Computed tomography; 512x512
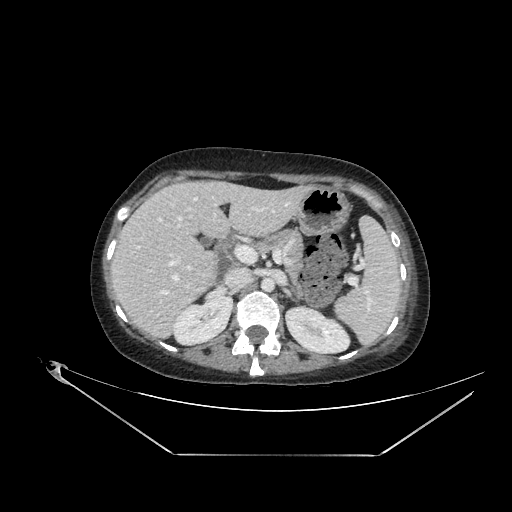 * liver: {"x1": 112, "y1": 183, "x2": 308, "y2": 338}
* kidney: {"x1": 286, "y1": 308, "x2": 349, "y2": 353}, {"x1": 173, "y1": 296, "x2": 232, "y2": 344}